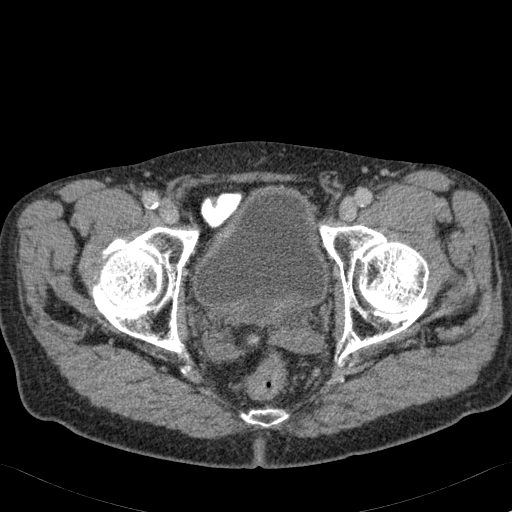
Computed tomography; Lower abdomen; Image size 512x512
Urinary bladder = <box>196,193,331,311</box>.